CT scan slice, Field of view 429 mm wide, 0.70 mm slice spacing, Abdomen 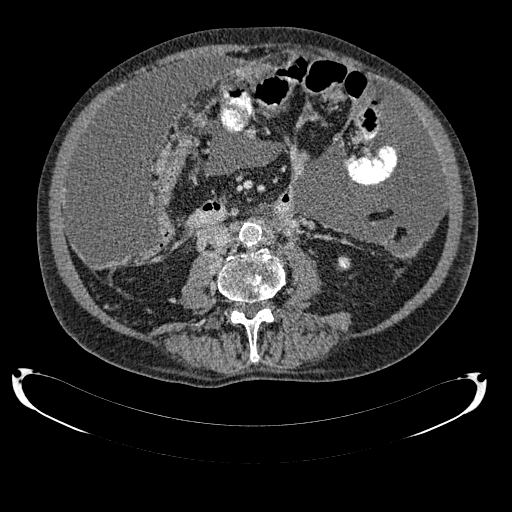 kidney:
  - <box>339,257,349,268</box>